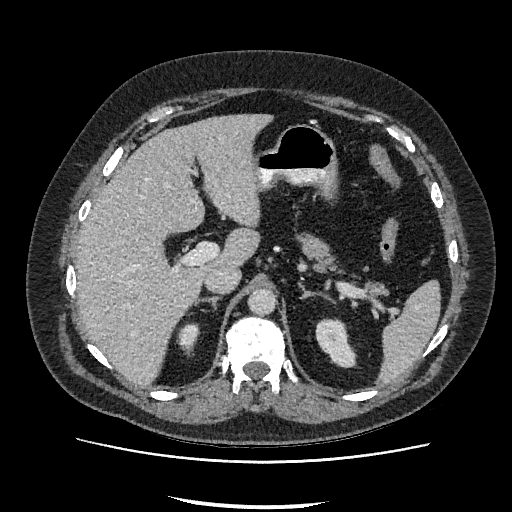
CT image. Abdomen.
2 kidney regions are located at box(181, 326, 196, 344); box(316, 321, 353, 365). The liver is located at box(76, 115, 272, 384).